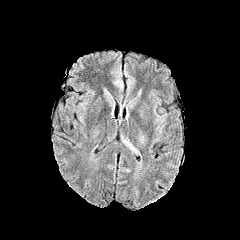
FLAIR magnetic resonance.
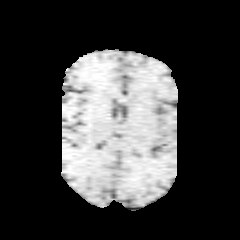
Same slice, T1-weighted MRI.
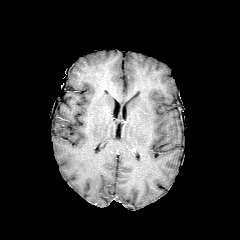
Post-contrast T1-weighted magnetic resonance of the same slice.
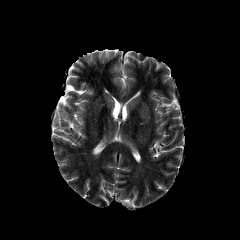
T2-weighted MRI of the same slice.
Image size 240x240.
<segmentation>
  <edema>122:138:133:149</edema>
</segmentation>